FLAIR MR image.
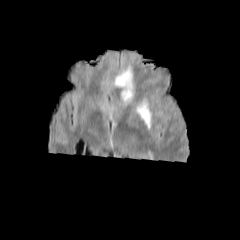
T1-weighted MR.
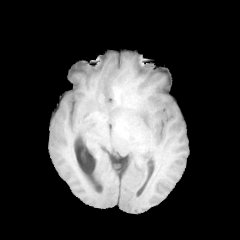
Post-contrast T1-weighted MRI.
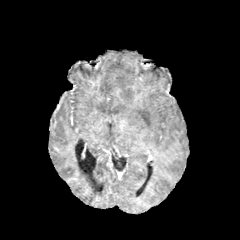
T2-weighted MR.
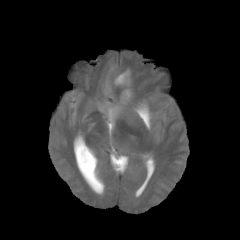
<segmentation>
  <edema>134:100:149:126, 114:70:131:86</edema>
</segmentation>